CT image | Slice 34 of 247

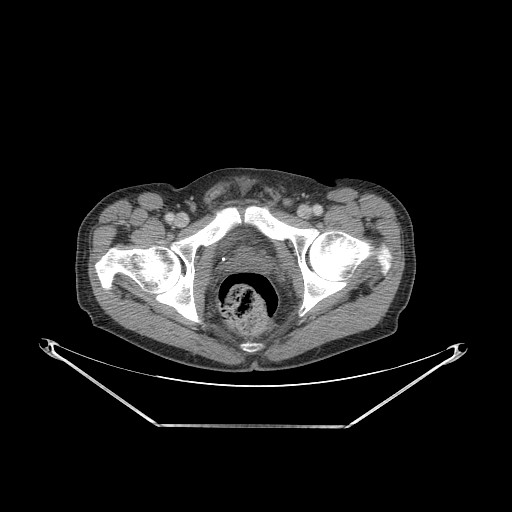 * bone: <box>95,208,240,321</box>, <box>245,207,372,313</box>, <box>243,344,254,351</box>, <box>378,247,391,273</box>